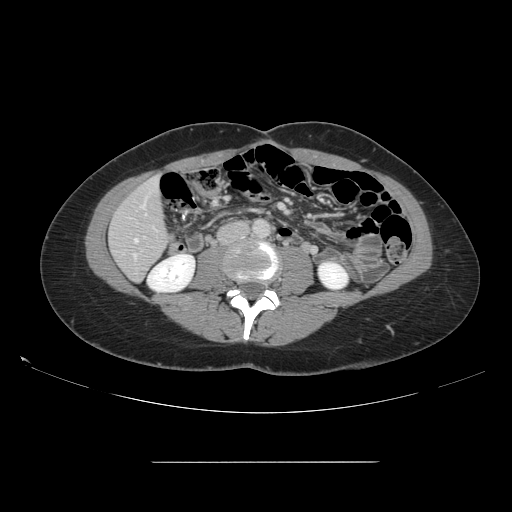
CT slice; Liver
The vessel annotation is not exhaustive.
Annotated regions:
• hepatic vessel: {"x1": 134, "y1": 239, "x2": 137, "y2": 242}, {"x1": 140, "y1": 179, "x2": 157, "y2": 208}, {"x1": 133, "y1": 253, "x2": 137, "y2": 259}, {"x1": 145, "y1": 213, "x2": 146, "y2": 214}